Field of view 240 mm wide, 1.00 mm slice spacing; Slice index 97
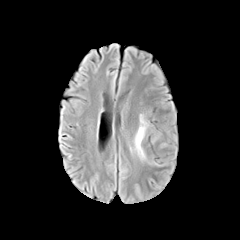
FLAIR magnetic resonance.
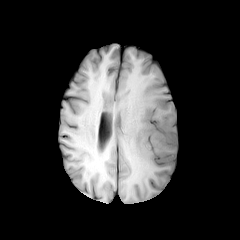
T1-weighted MRI of the same slice.
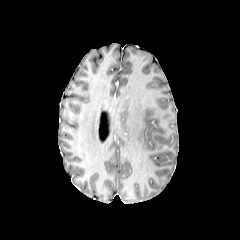
Post-contrast T1-weighted MR.
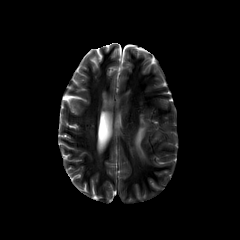
T2-weighted magnetic resonance.
Edema at left=128, top=112, right=164, bottom=166; left=151, top=130, right=161, bottom=143.